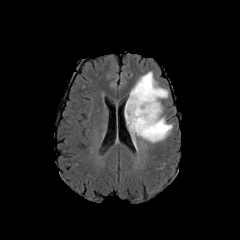
FLAIR MR image.
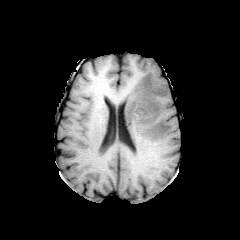
Same slice, T1-weighted MR.
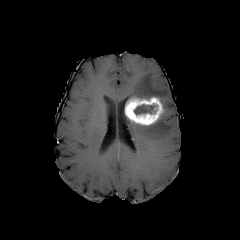
Post-contrast T1-weighted MR image of the same slice.
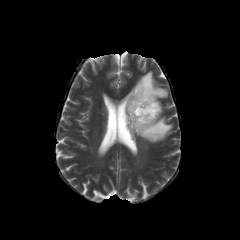
T2-weighted magnetic resonance.
The enhancing tumor appears at <bbox>124, 96, 163, 125</bbox>. 2 edema regions appear at <bbox>126, 116, 172, 149</bbox>, <bbox>128, 71, 168, 99</bbox>. The non-enhancing tumor core is bounded by <bbox>134, 105, 155, 114</bbox>.